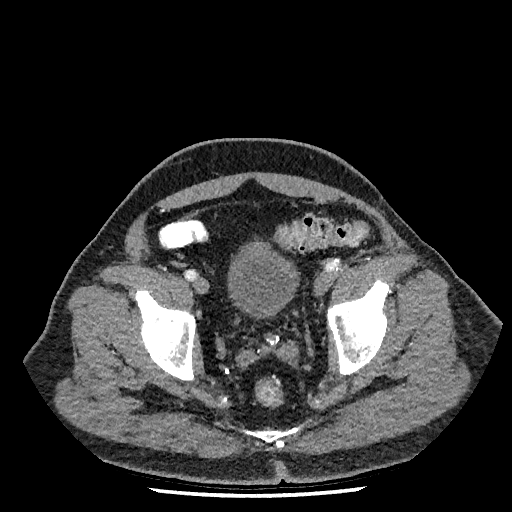
Pelvis; Computed tomography
The urinary bladder is bounded by [226, 234, 300, 320].